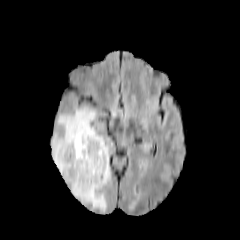
FLAIR magnetic resonance.
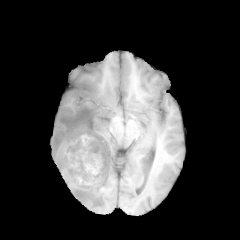
Same slice, T1-weighted magnetic resonance.
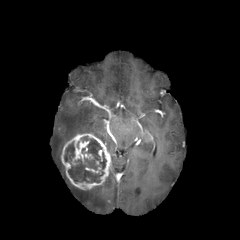
Post-contrast T1-weighted MRI.
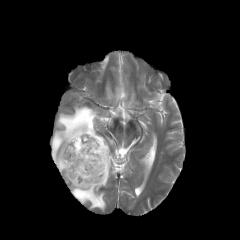
Same slice, T2-weighted MR image.
Enhancing tumor: left=61, top=133, right=111, bottom=190.
Non-enhancing tumor core: left=64, top=136, right=106, bottom=183.
Edema: left=51, top=105, right=112, bottom=212.